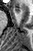
MRI; Hippocampus; Image size 33x51
anterior hippocampus: x1=14 y1=8 x2=19 y2=12